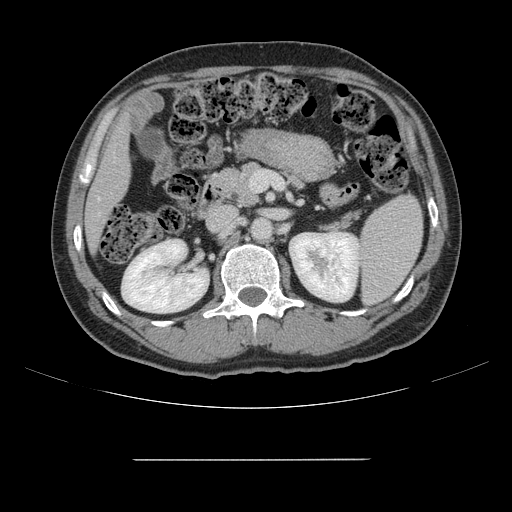 512x512. Computed tomography.
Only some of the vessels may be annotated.
Findings:
- hepatic vessel: {"x1": 98, "y1": 198, "x2": 99, "y2": 200}